FLAIR MR.
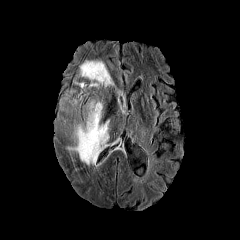
T1-weighted MR image.
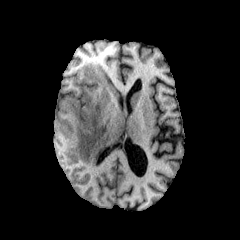
Post-contrast T1-weighted MR.
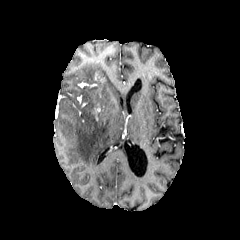
T2-weighted MR.
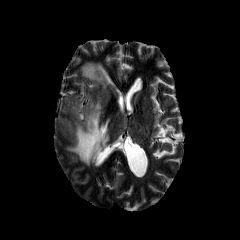
Non-enhancing tumor core: left=77, top=93, right=98, bottom=126; left=83, top=80, right=99, bottom=88.
Enhancing tumor: left=93, top=104, right=100, bottom=116.
Edema: left=80, top=61, right=114, bottom=88; left=59, top=89, right=109, bottom=166.